Slice 89/155, 240x240, Brain
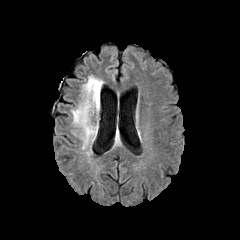
FLAIR magnetic resonance.
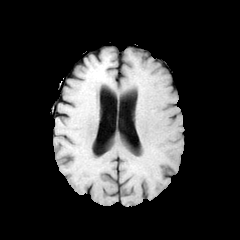
T1-weighted MR.
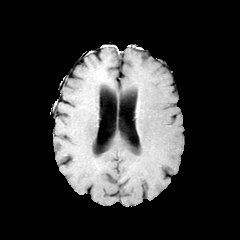
Same slice, post-contrast T1-weighted MRI.
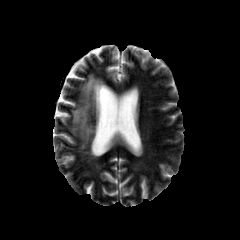
T2-weighted magnetic resonance of the same slice.
The edema is located at 71, 74, 104, 157.